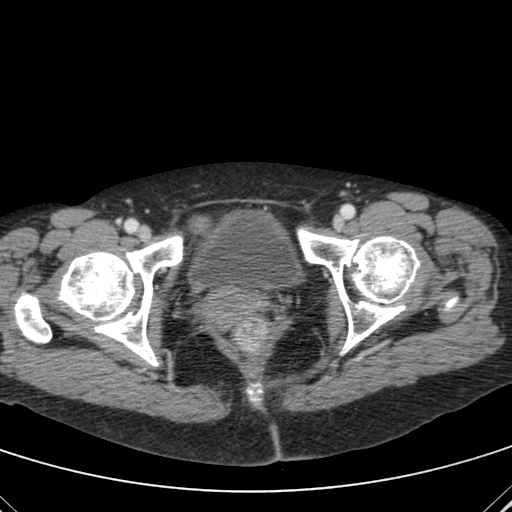 Pelvis; Computed tomography; 512x512 px
{"urinary_bladder": ["(left=187, top=209, right=302, bottom=291)"]}